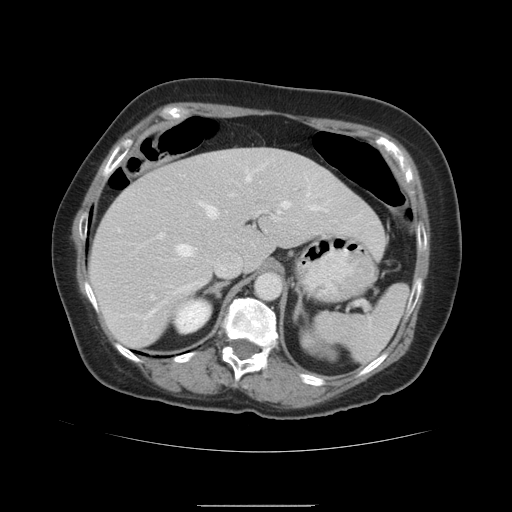 Abdomen | CT

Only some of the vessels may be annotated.
<segmentation>
  <hepatic_vessel>(x1=246, y1=168, x2=252, y2=181), (x1=176, y1=244, x2=196, y2=256), (x1=180, y1=279, x2=206, y2=290), (x1=200, y1=202, x2=218, y2=218), (x1=282, y1=201, x2=290, y2=208), (x1=158, y1=233, x2=163, y2=237), (x1=278, y1=210, x2=281, y2=213), (x1=231, y1=193, x2=235, y2=195), (x1=273, y1=216, x2=280, y2=220), (x1=151, y1=295, x2=155, y2=299), (x1=310, y1=205, x2=327, y2=211), (x1=124, y1=307, x2=158, y2=319), (x1=257, y1=162, x2=267, y2=170)</hepatic_vessel>
</segmentation>